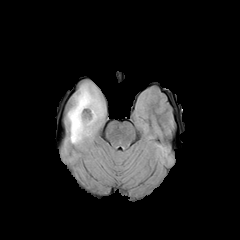
FLAIR MR image.
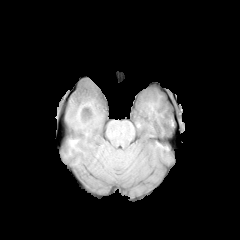
T1-weighted MRI.
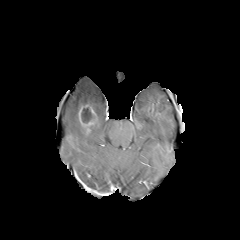
Post-contrast T1-weighted MRI of the same slice.
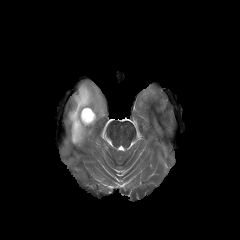
Same slice, T2-weighted MRI.
Head.
{
  "non-enhancing_tumor_core": [
    "81,105,98,129"
  ],
  "edema": [
    "65,82,106,145"
  ],
  "enhancing_tumor": [
    "79,108,94,127"
  ]
}